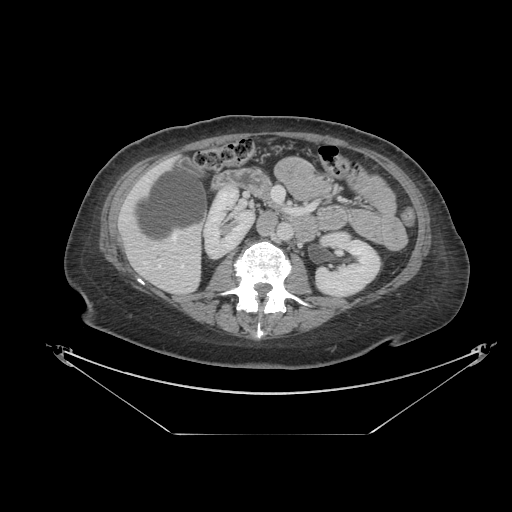
Computed tomography. Abdomen. 512x512.
Segmented structures:
* pancreas: x1=260 y1=187 x2=278 y2=207